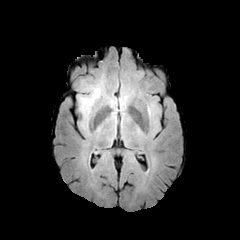
FLAIR MR.
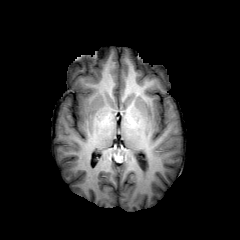
Same slice, T1-weighted MR image.
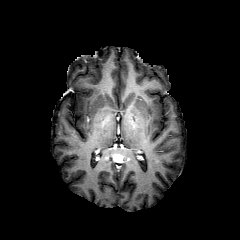
Post-contrast T1-weighted MRI of the same slice.
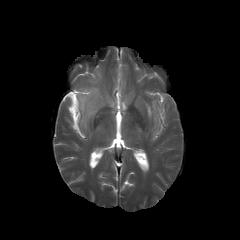
Same slice, T2-weighted MR image.
Segmented structures:
- edema: box(110, 89, 133, 114); box(147, 104, 156, 116); box(78, 86, 100, 125)